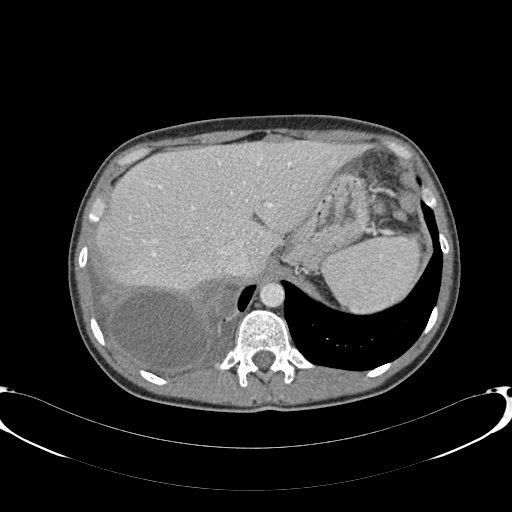
512x512 | CT image
Liver = 96,141,373,290.